Slice 51/99 | Image width 440 mm | Abdomen | CT slice 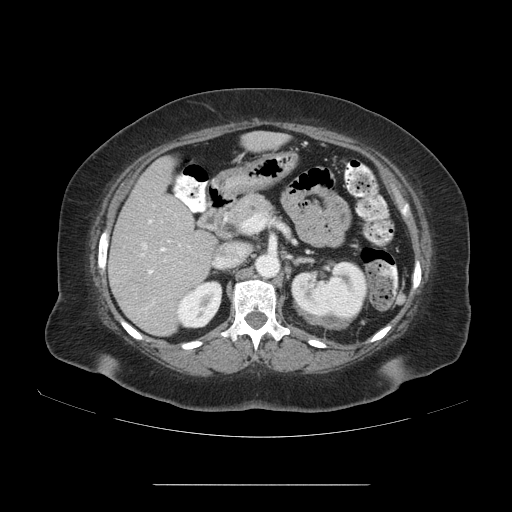

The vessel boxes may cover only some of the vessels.
Hepatic vessel: bounding box {"x1": 141, "y1": 254, "x2": 142, "y2": 256}, {"x1": 245, "y1": 218, "x2": 263, "y2": 228}, {"x1": 161, "y1": 248, "x2": 163, "y2": 250}, {"x1": 213, "y1": 246, "x2": 244, "y2": 267}, {"x1": 148, "y1": 220, "x2": 150, "y2": 222}, {"x1": 148, "y1": 270, "x2": 151, "y2": 273}, {"x1": 142, "y1": 243, "x2": 145, "y2": 247}.